Abdomen. Slice index 18. CT. 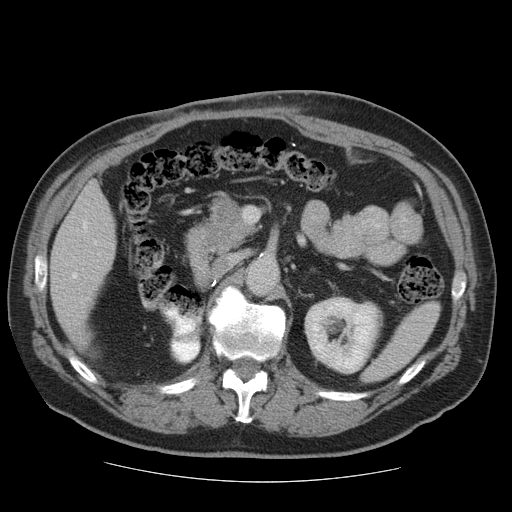

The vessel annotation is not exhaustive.
hepatic_vessel:
  - [94,241,96,244]
  - [83,220,87,232]
  - [73,272,76,277]